Slice 101 of 155 | Image size 240x240
FLAIR MR.
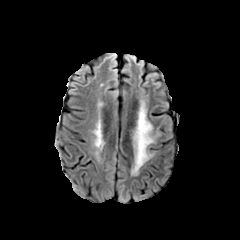
T1-weighted MRI.
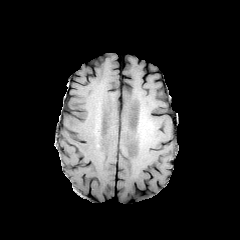
Post-contrast T1-weighted magnetic resonance.
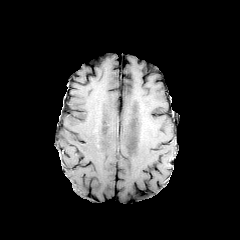
T2-weighted MRI.
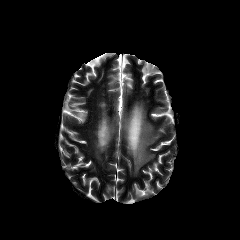
Edema: x1=134 y1=104 x2=153 y2=173.